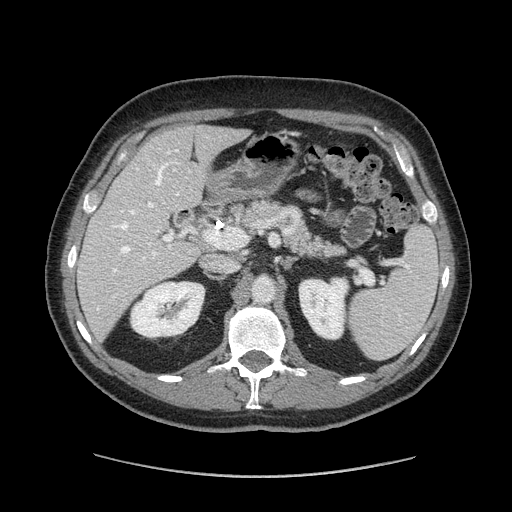 512x512 | Computed tomography
pancreas:
  - bbox(242, 202, 344, 257)